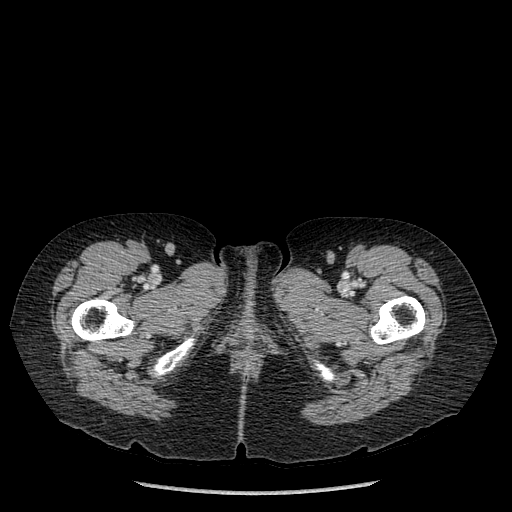 CT | 512x512 px
Segmented structures:
- bone: x1=71, y1=298, x2=133, y2=342; x1=315, y1=361, x2=334, y2=381; x1=369, y1=295, x2=425, y2=344; x1=151, y1=336, x2=194, y2=376